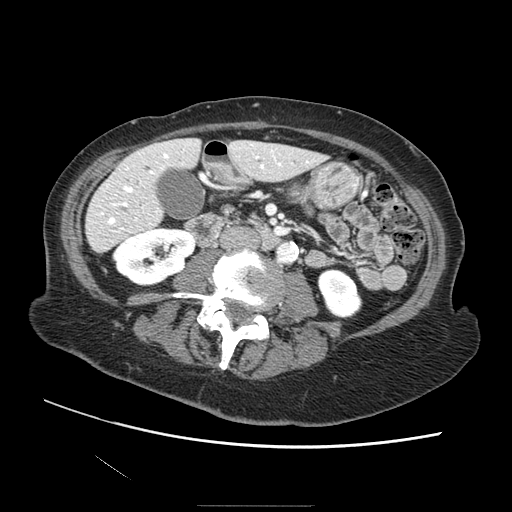 Computed tomography. 512x512. The pancreas lies within x1=224 y1=205 x2=236 y2=213.